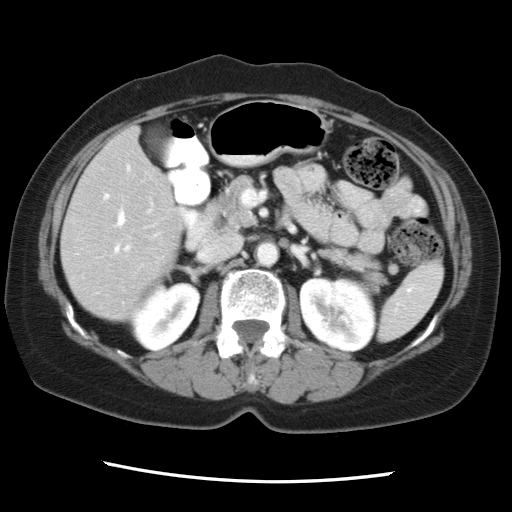

512x512. CT image. Abdomen.
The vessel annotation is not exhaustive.
- hepatic vessel: (103,198,105,200), (152,232,160,237), (113,241,122,254), (118,213,123,224)